Lung, 512x512 px, CT image
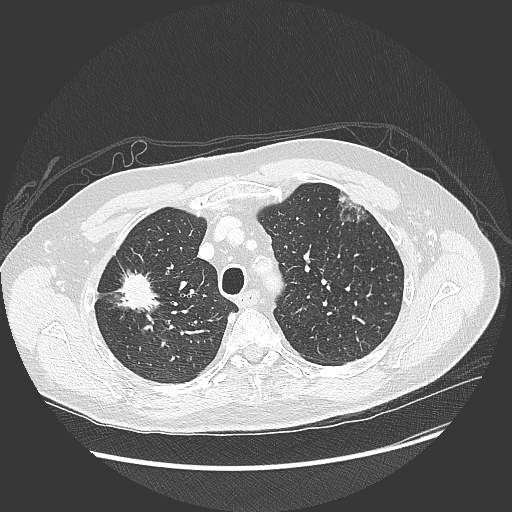
Lung tumor — <box>97,268,163,313</box>.